MR | Slice index 7 | Hippocampus 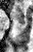
Posterior hippocampus: (19,27,20,28), (19,22,24,25).
Anterior hippocampus: (15,7,24,21).